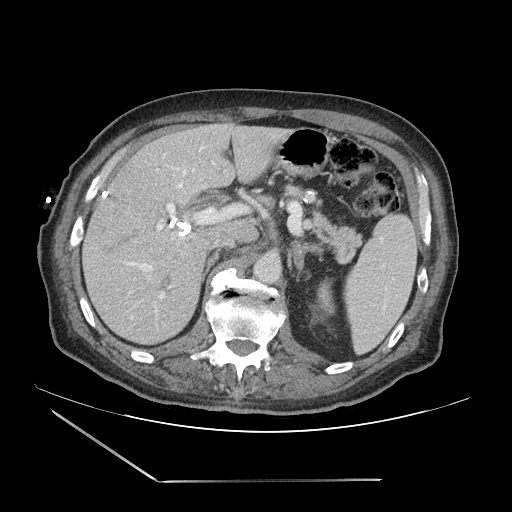 512x512; CT image; Abdomen

Pancreas: bounding box (left=312, top=210, right=362, bottom=264), (left=286, top=184, right=303, bottom=197).